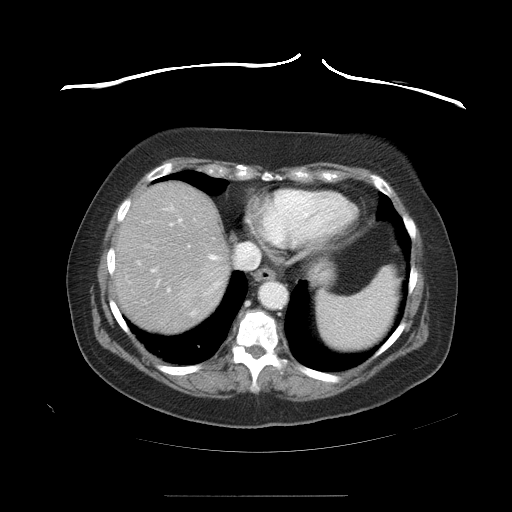
CT image | Liver

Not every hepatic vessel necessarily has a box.
liver tumor: 188:293:204:310 | hepatic vessel: 169:223:171:225, 167:288:169:291, 208:255:218:260, 163:205:172:210, 234:242:260:268, 151:268:156:272, 178:219:180:223, 202:280:221:295, 156:280:159:285